512x512 px | CT slice | Field of view 387x387 mm | Slice 461 of 846
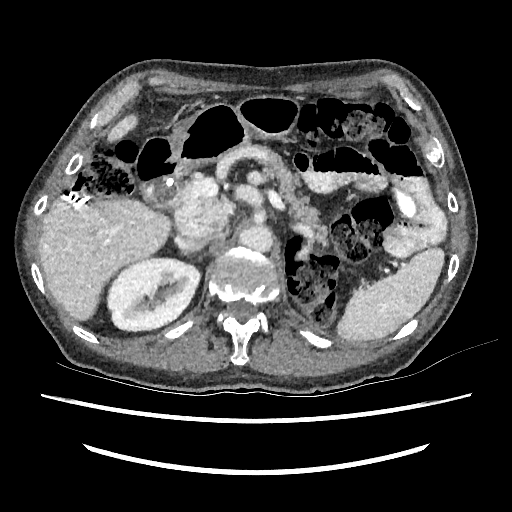 liver:
  - rect(108, 115, 136, 141)
  - rect(40, 200, 169, 319)
kidney:
  - rect(108, 259, 199, 330)